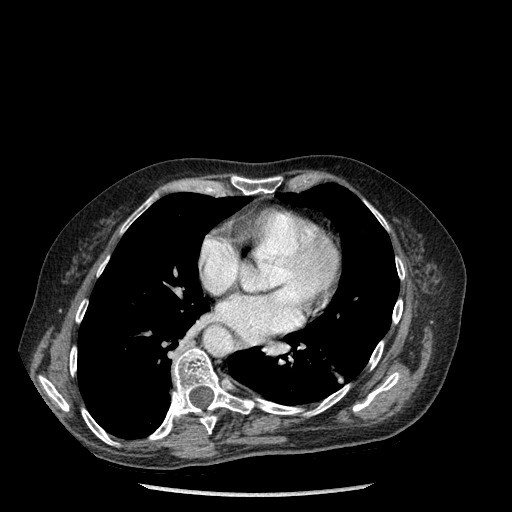 Chest | CT | Image size 512x512
2 lung regions are located at x1=229 y1=183 x2=399 y2=405, x1=77 y1=192 x2=249 y2=438. 14 bone regions are bounded by x1=369 y1=341 x2=383 y2=369, x1=231 y1=176 x2=282 y2=194, x1=81 y1=408 x2=118 y2=445, x1=75 y1=299 x2=87 y2=322, x1=120 y1=193 x2=157 y2=232, x1=97 y1=256 x2=108 y2=276, x1=39 y1=376 x2=69 y2=411, x1=364 y1=201 x2=388 y2=229, x1=353 y1=372 x2=400 y2=411, x1=392 y1=299 x2=402 y2=323, x1=70 y1=347 x2=76 y2=375, x1=149 y1=347 x2=255 y2=440, x1=255 y1=384 x2=349 y2=416, x1=395 y1=257 x2=404 y2=279.